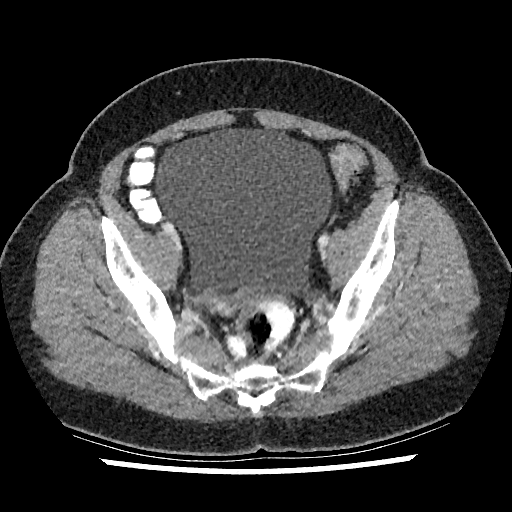

Pelvis. CT scan slice. 512x512.

The urinary bladder is located at region(155, 126, 331, 297).